CT scan slice | Slice 123 of 266
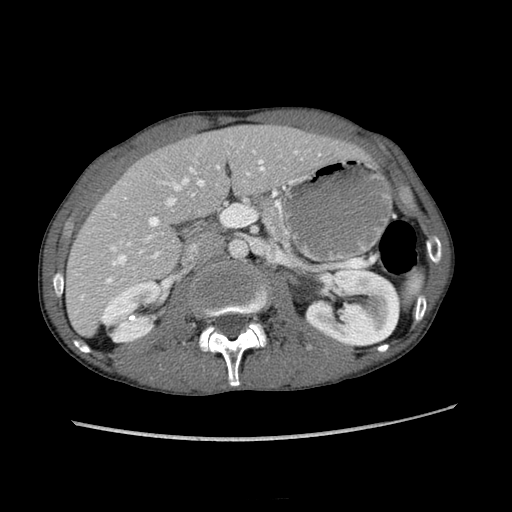 The liver appears at [66, 123, 365, 333]. 3 kidney regions are located at [307, 268, 398, 344], [113, 318, 152, 341], [101, 283, 157, 320].